Slice 547 of 685; Abdomen; CT
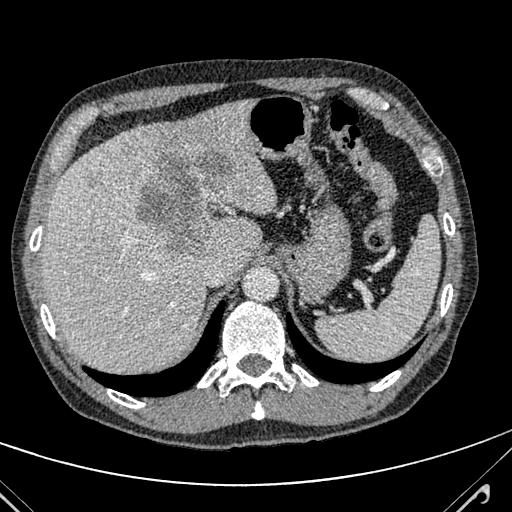

Liver = x1=43 y1=99 x2=276 y2=372.
Liver lesion = x1=137 y1=143 x2=231 y2=260.